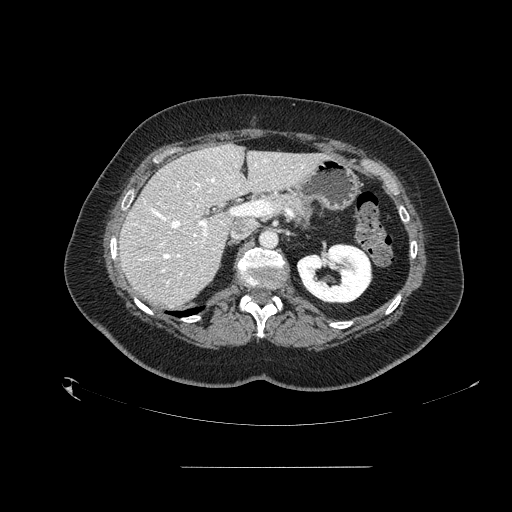

CT, Abdomen
• pancreas: {"x1": 248, "y1": 191, "x2": 314, "y2": 228}